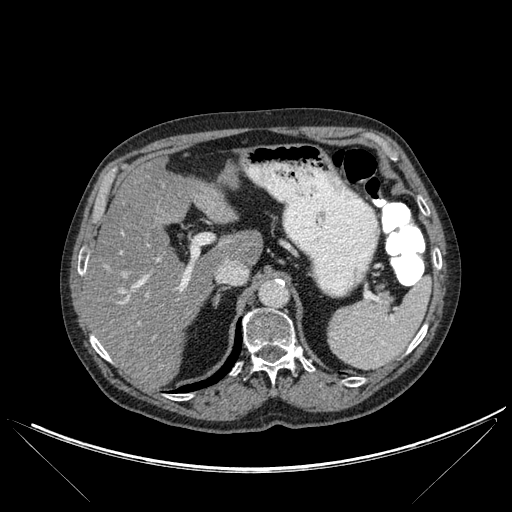 Computed tomography
- bone: 243, 308, 314, 382; 230, 363, 241, 375; 433, 248, 441, 268; 343, 377, 364, 386; 418, 197, 429, 214; 407, 325, 427, 352; 90, 336, 110, 361; 166, 394, 192, 400; 78, 259, 86, 274
- hepatic lesion: 129, 352, 139, 359
- lung: 173, 321, 241, 392
- liver: 84, 158, 262, 386